Computed tomography | Slice 594/917 | 512x512
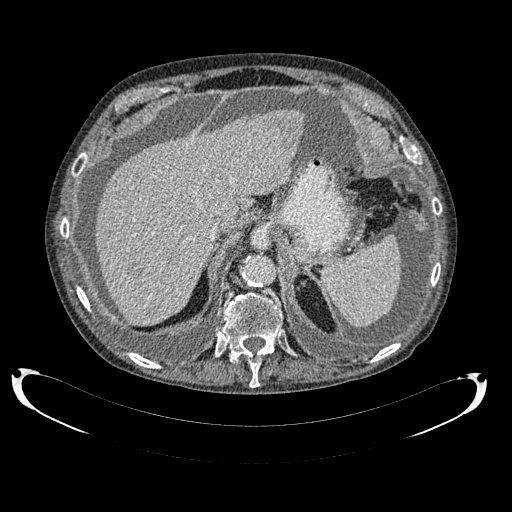 Findings:
* liver lesion: x1=167 y1=257 x2=180 y2=266, x1=149 y1=308 x2=157 y2=317, x1=277 y1=117 x2=300 y2=146, x1=128 y1=262 x2=141 y2=274
* liver: x1=96 y1=109 x2=304 y2=324